512x512 px; Computed tomography; Abdomen 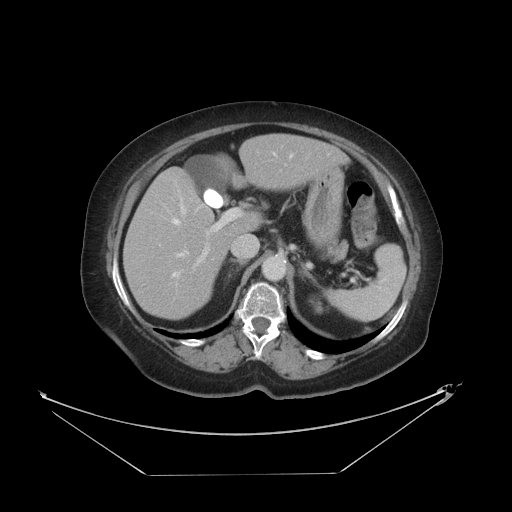

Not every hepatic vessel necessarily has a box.
hepatic_vessel:
  - 206,209,241,235
  - 194,244,209,266